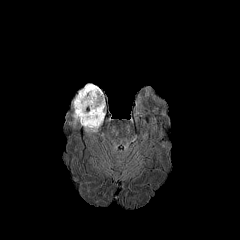
FLAIR magnetic resonance.
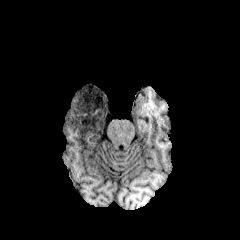
T1-weighted MRI.
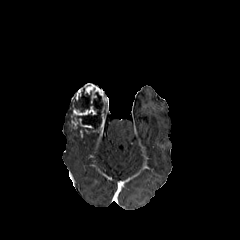
Post-contrast T1-weighted MR of the same slice.
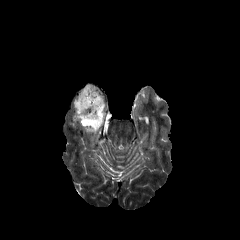
T2-weighted MR.
240x240 | Head
{
  "non-enhancing_tumor_core": [
    "(x1=66, y1=88, x2=106, y2=131)"
  ],
  "enhancing_tumor": [
    "(x1=73, y1=106, x2=96, y2=115)",
    "(x1=71, y1=117, x2=77, y2=128)",
    "(x1=72, y1=83, x2=108, y2=133)",
    "(x1=78, y1=117, x2=96, y2=136)"
  ]
}